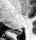

MR
The posterior hippocampus is bounded by [11,29,22,34].